FLAIR MR image.
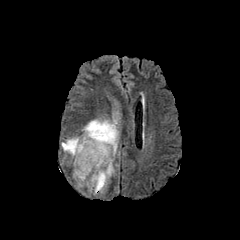
T1-weighted MRI.
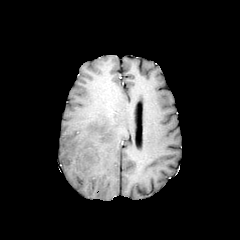
Post-contrast T1-weighted MRI.
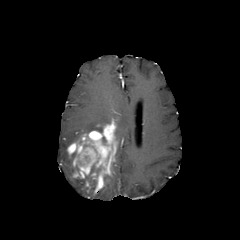
T2-weighted magnetic resonance.
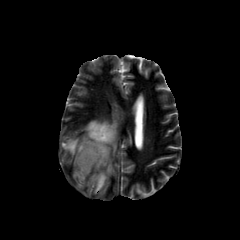
Brain
The enhancing tumor lies within region(67, 118, 117, 193). 6 edema regions are bounded by region(77, 177, 85, 188); region(61, 135, 82, 152); region(115, 126, 119, 142); region(99, 176, 110, 193); region(81, 118, 110, 133); region(89, 177, 95, 194). The non-enhancing tumor core appears at region(85, 164, 101, 177).